Field of view 394 mm wide, 5.00 mm slice spacing; Slice 18 of 44; CT scan slice

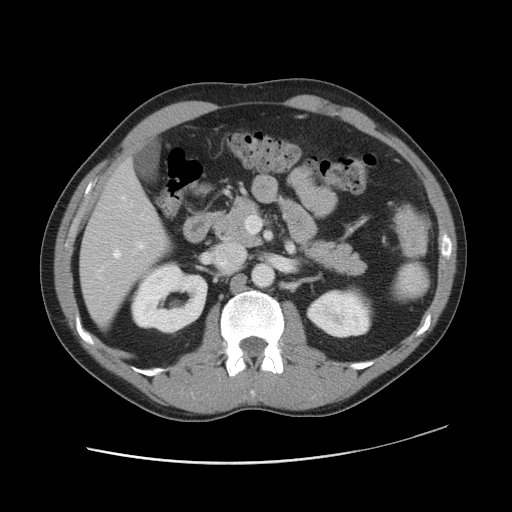

Segmented structures:
* colon tumor: (left=395, top=204, right=427, bottom=254)